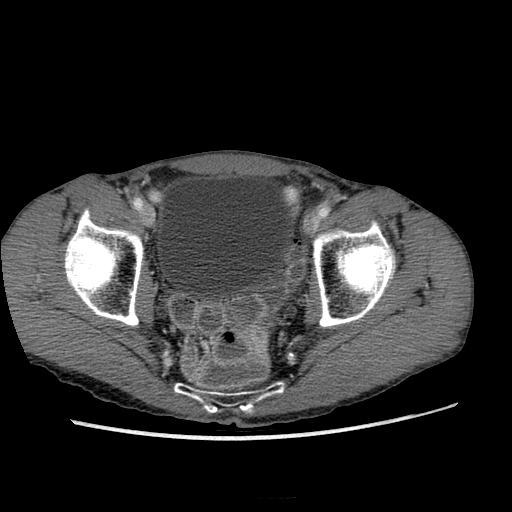

Lower abdomen | CT slice
urinary_bladder:
  - box(161, 177, 287, 289)